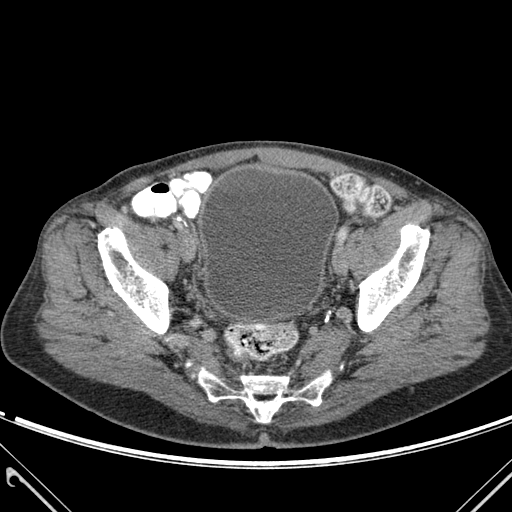
Lower abdomen | CT image

bone:
  - (98, 228, 169, 333)
  - (199, 368, 330, 422)
  - (358, 225, 429, 331)
urinary_bladder:
  - (202, 169, 336, 318)